CT image

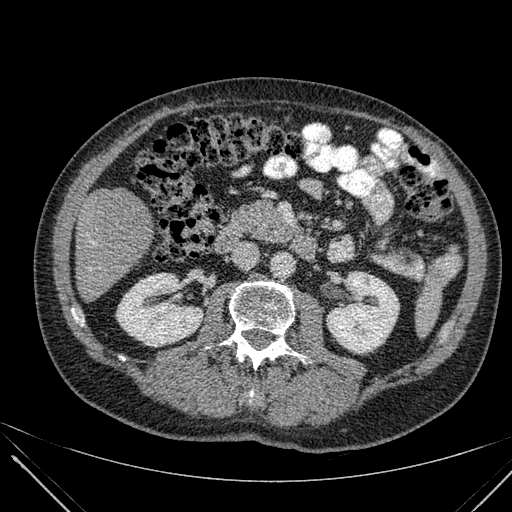 Kidney — <box>327,272,398,352</box>, <box>117,273,202,346</box>.
Liver — <box>76,188,155,301</box>.